FLAIR magnetic resonance.
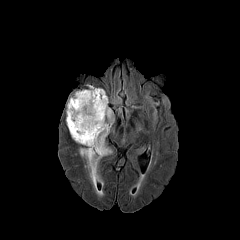
T1-weighted MR image.
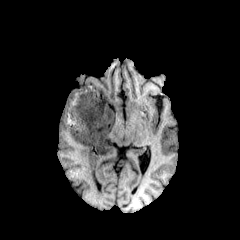
Post-contrast T1-weighted MR.
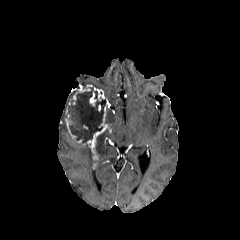
T2-weighted MR.
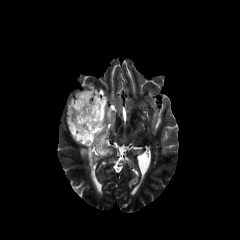
Head
enhancing tumor: box=[78, 84, 105, 98]; box=[65, 98, 110, 159] | non-enhancing tumor core: box=[65, 88, 106, 141] | edema: box=[106, 109, 114, 124]; box=[81, 128, 115, 165]